MR image
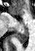

Annotated regions:
• posterior hippocampus: (x1=15, y1=27, x2=28, y2=43)